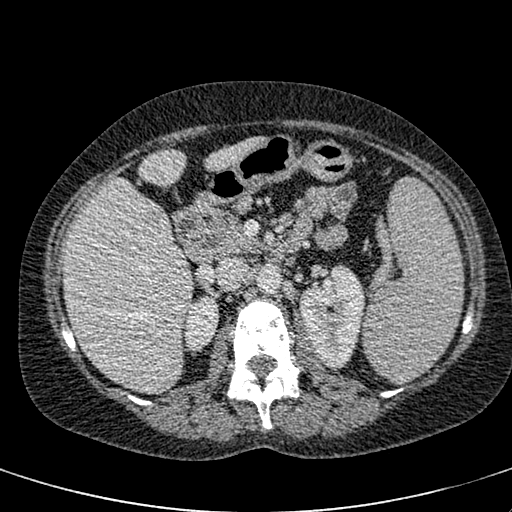
Abdomen; CT scan slice
Kidney at [300, 266, 363, 367], [185, 296, 218, 345].
Focal liver lesion at [142, 205, 169, 229].
Liver at [206, 137, 265, 170], [139, 150, 184, 185], [65, 179, 191, 391].